Brain; 240x240 px
FLAIR MRI.
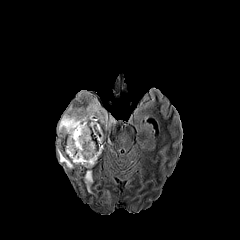
T1-weighted MRI.
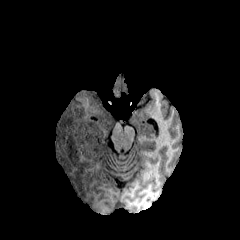
Post-contrast T1-weighted MRI.
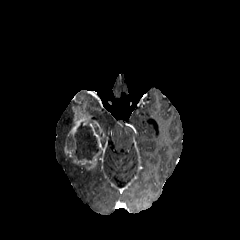
T2-weighted MR image.
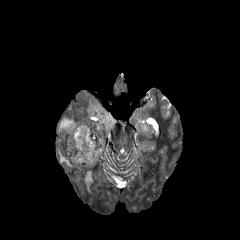
Edema — <bbox>87, 97, 107, 122</bbox>, <bbox>56, 111, 74, 169</bbox>, <bbox>84, 171, 92, 194</bbox>.
Enhancing tumor — <bbox>64, 96, 105, 170</bbox>.
Non-enhancing tumor core — <bbox>76, 90, 91, 100</bbox>, <bbox>65, 100, 82, 127</bbox>, <bbox>74, 122, 98, 159</bbox>.